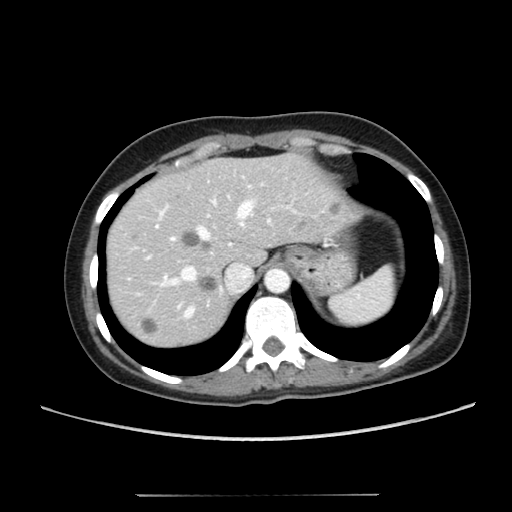 CT

Liver: bounding box 107 155 361 348.
Hepatic lesion: bounding box 141 318 157 333, 329 201 341 214, 200 241 210 250, 196 275 217 292, 180 231 199 247, 296 220 305 231.